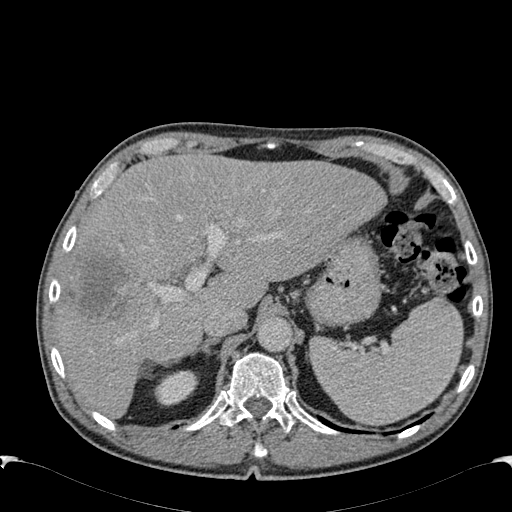

512x512, CT
Liver lesion at l=63, t=240, r=130, b=322.
Liver at l=54, t=153, r=386, b=417.
Kidney at l=155, t=371, r=196, b=404.